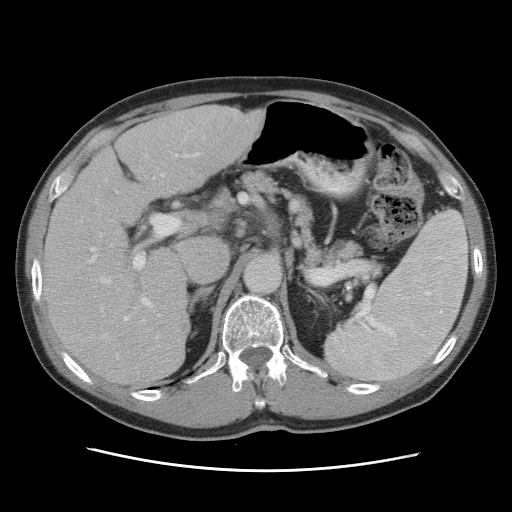
CT image. Abdomen. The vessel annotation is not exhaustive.
Hepatic vessel: bbox=[139, 293, 152, 308]; bbox=[133, 253, 145, 268]; bbox=[110, 244, 112, 246]; bbox=[201, 137, 204, 139]; bbox=[170, 153, 177, 158]; bbox=[157, 314, 159, 317]; bbox=[124, 317, 128, 321]; bbox=[156, 335, 159, 340]; bbox=[182, 152, 200, 158]; bbox=[87, 247, 96, 263]; bbox=[99, 278, 110, 283]; bbox=[99, 233, 102, 237]; bbox=[151, 214, 179, 235]; bbox=[116, 354, 118, 359]; bbox=[80, 221, 81, 222].